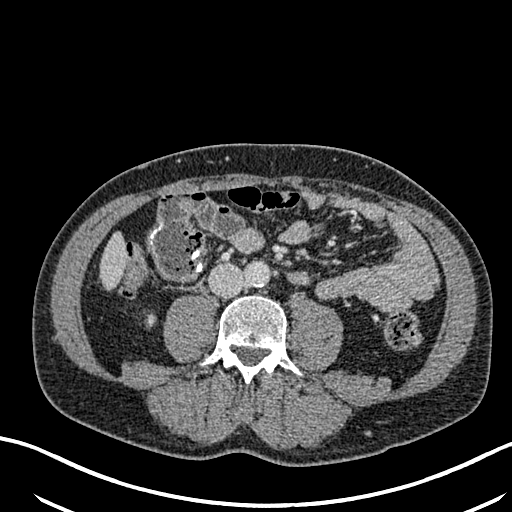 CT, Abdomen

Liver — left=101, top=234, right=124, bottom=288.